Image size 240x240, Head
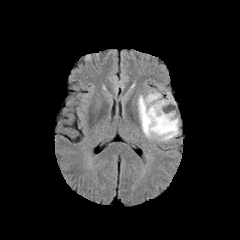
FLAIR magnetic resonance.
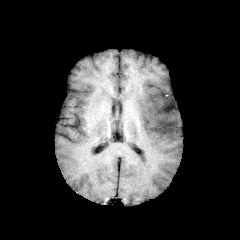
T1-weighted MR image of the same slice.
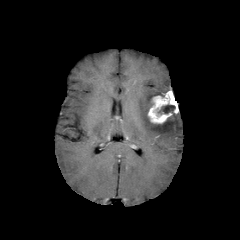
Post-contrast T1-weighted MR of the same slice.
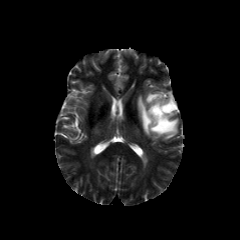
T2-weighted MRI.
The edema is bounded by {"x1": 138, "y1": 90, "x2": 179, "y2": 141}. The enhancing tumor is at {"x1": 147, "y1": 91, "x2": 178, "y2": 124}. The non-enhancing tumor core is at {"x1": 158, "y1": 105, "x2": 175, "y2": 113}.